Slice 425 of 466; CT scan slice
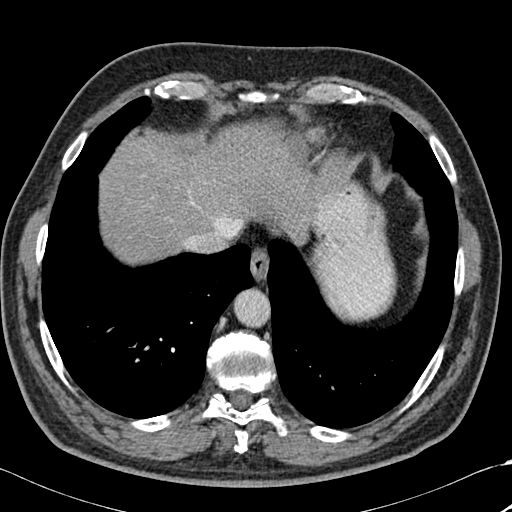
<segmentation>
  <lung>41 96 253 418, 267 112 457 428</lung>
  <bone>311 427 348 442, 40 322 65 381, 154 81 182 97, 343 87 365 102, 62 133 85 168, 133 416 169 431, 36 225 47 261, 408 348 442 405, 203 332 286 435, 430 136 455 181, 249 92 264 101, 454 251 464 293, 235 431 247 452</bone>
  <liver>100 127 306 261</liver>
</segmentation>